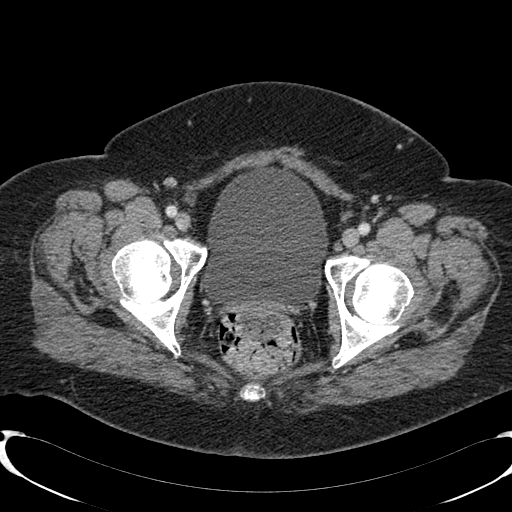 Lower abdomen. CT.
urinary bladder: rect(203, 164, 327, 305)